FLAIR MR image.
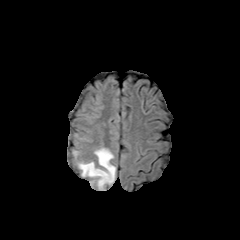
T1-weighted MR image.
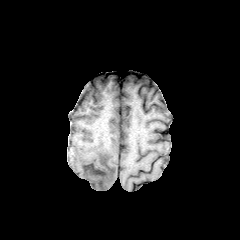
Post-contrast T1-weighted MRI.
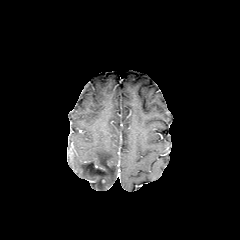
T2-weighted MRI.
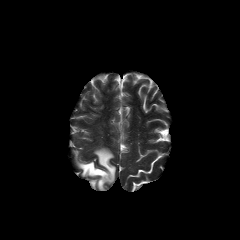
Head
Non-enhancing tumor core at [84,162,106,175].
Edema at [72,147,116,189].